Hippocampus | MRI | Image size 35x49

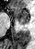
The posterior hippocampus is bounded by left=19, top=21, right=28, bottom=24. The anterior hippocampus is at left=10, top=7, right=28, bottom=20.